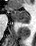
36x46 | Magnetic resonance | Medial temporal lobe
<segmentation>
  <posterior_hippocampus>x1=15, y1=22, x2=29, y2=23</posterior_hippocampus>
  <anterior_hippocampus>x1=5, y1=6, x2=30, y2=21</anterior_hippocampus>
</segmentation>